CT scan slice
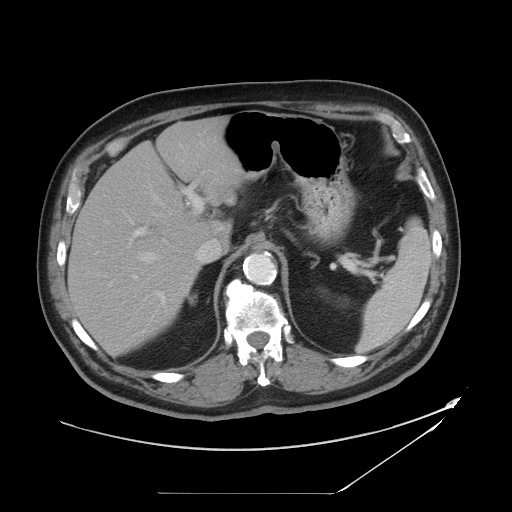

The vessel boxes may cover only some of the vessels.
liver tumor: (211, 182, 228, 198) | [15/16] hepatic vessel: (186, 183, 196, 194), (132, 275, 136, 278), (109, 282, 112, 286), (193, 197, 200, 208), (140, 252, 157, 262), (208, 197, 213, 199), (126, 215, 133, 223), (152, 194, 162, 204), (163, 239, 166, 242), (169, 211, 171, 213), (172, 299, 175, 300), (154, 291, 166, 311), (175, 293, 179, 294), (180, 144, 181, 146), (128, 227, 146, 247)